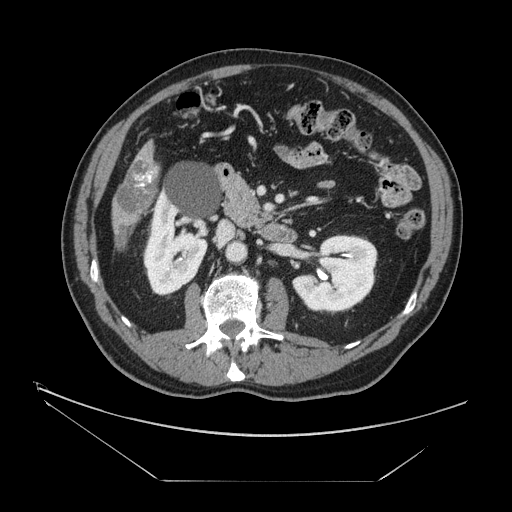

CT slice

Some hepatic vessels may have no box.
2 liver tumor regions are located at (x1=119, y1=230, x2=127, y2=248), (x1=117, y1=161, x2=158, y2=216).